512x512 px; CT slice 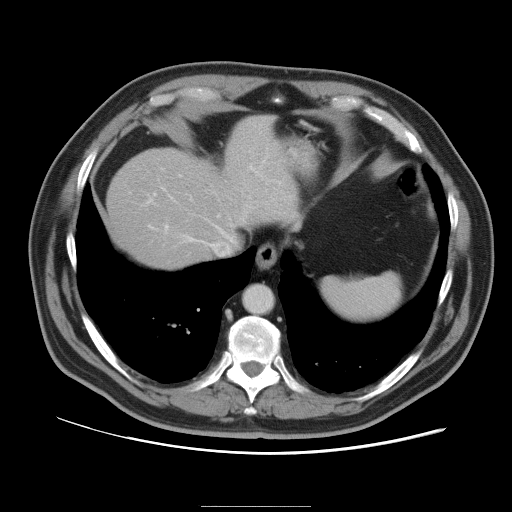 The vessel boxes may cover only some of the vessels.
{
  "partial": true,
  "hepatic_vessel": {
    "n_total": 19,
    "boxes": [
      "<bbox>247, 195, 250, 197</bbox>",
      "<bbox>284, 196, 291, 197</bbox>",
      "<bbox>218, 228, 223, 233</bbox>",
      "<bbox>190, 195, 192, 200</bbox>",
      "<bbox>162, 187, 165, 190</bbox>",
      "<bbox>256, 172, 283, 186</bbox>",
      "<bbox>149, 225, 152, 228</bbox>",
      "<bbox>168, 194, 171, 198</bbox>",
      "<bbox>202, 241, 211, 245</bbox>",
      "<bbox>240, 205, 253, 221</bbox>",
      "<bbox>248, 165, 253, 169</bbox>",
      "<bbox>263, 154, 267, 162</bbox>",
      "<bbox>180, 236, 195, 242</bbox>",
      "<bbox>164, 225, 168, 234</bbox>",
      "<bbox>146, 193, 155, 204</bbox>"
    ]
  }
}